Slice index 467. Abdomen. CT image. 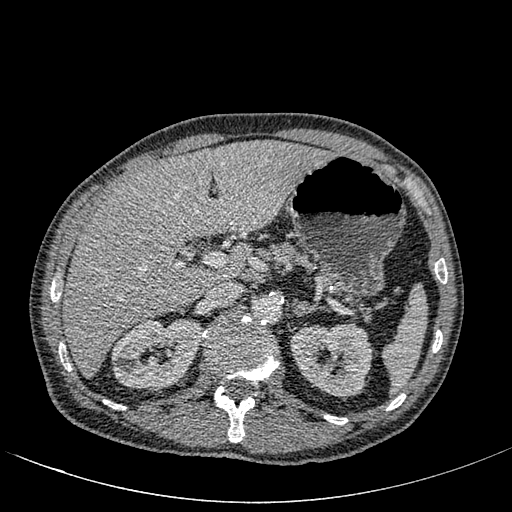
<segmentation>
  <kidney>bbox(291, 324, 371, 395); bbox(112, 319, 203, 389)</kidney>
  <liver>bbox(62, 141, 329, 377)</liver>
</segmentation>